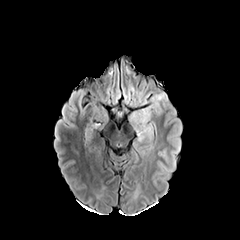
FLAIR MRI.
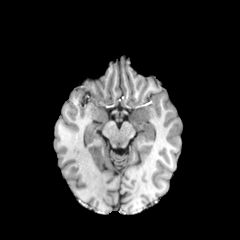
T1-weighted MR image.
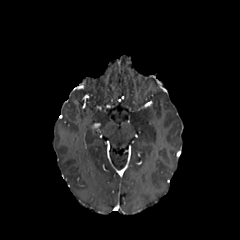
Same slice, post-contrast T1-weighted MRI.
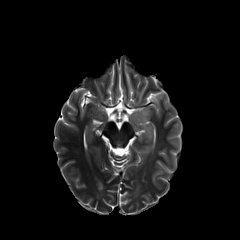
T2-weighted MR of the same slice.
240x240. Head.
3 edema regions appear at [129, 106, 157, 156], [156, 95, 162, 115], [121, 76, 151, 107].